Slice index 95. CT.
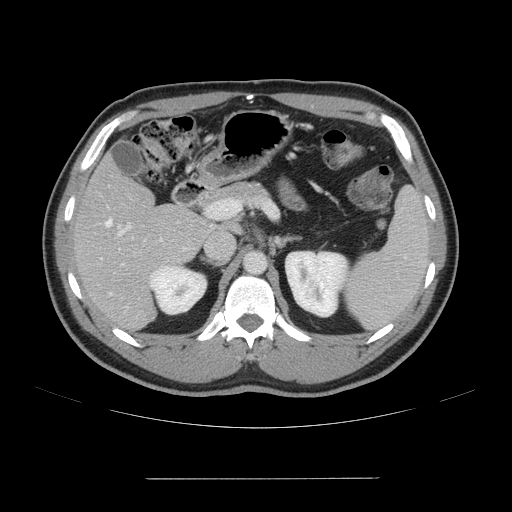

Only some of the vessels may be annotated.
<segmentation>
  <hepatic_vessel>[127, 223, 130, 228], [125, 306, 127, 307], [177, 221, 178, 222], [106, 218, 112, 226], [119, 226, 124, 234], [109, 293, 112, 295]</hepatic_vessel>
</segmentation>